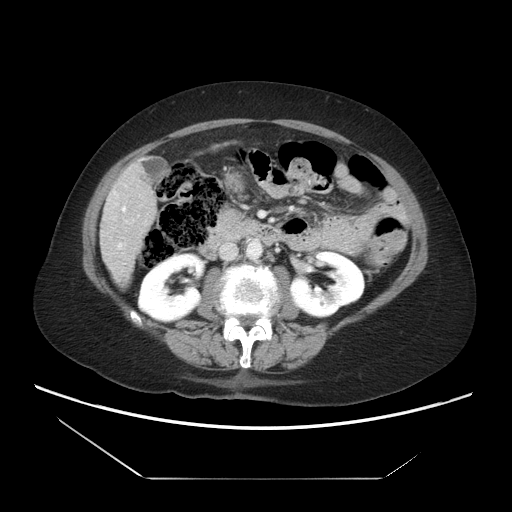 512x512 px; CT slice

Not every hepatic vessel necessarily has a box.
Hepatic vessel at [x1=122, y1=207, x2=125, y2=210], [x1=118, y1=243, x2=121, y2=248], [x1=113, y1=191, x2=116, y2=194].